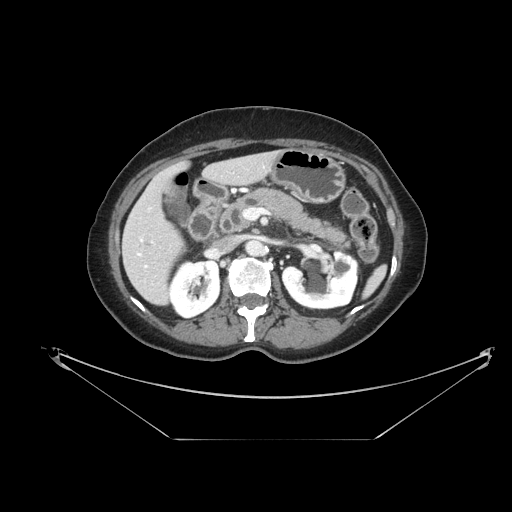

512x512, Computed tomography
Pancreas at left=223, top=188, right=349, bottom=249.